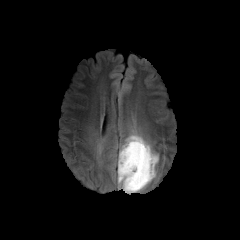
FLAIR MR.
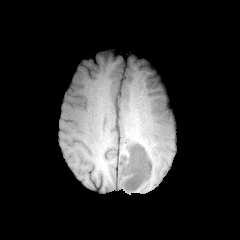
T1-weighted MRI of the same slice.
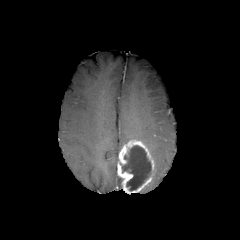
Post-contrast T1-weighted MR.
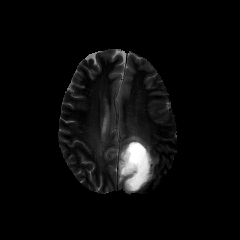
T2-weighted magnetic resonance.
Image size 240x240
Non-enhancing tumor core — 122,145,151,190.
Enhancing tumor — 117,140,154,193.
Edema — 119,125,159,182.